240x240 px. Field of view 240x240 mm.
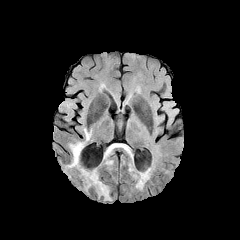
FLAIR MR.
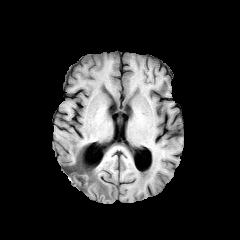
Same slice, T1-weighted magnetic resonance.
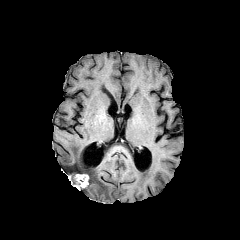
Post-contrast T1-weighted MR image.
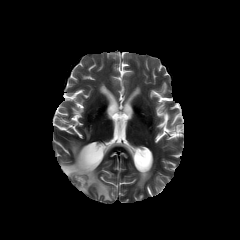
Same slice, T2-weighted MR image.
Enhancing tumor — rect(76, 174, 88, 188).
Non-enhancing tumor core — rect(64, 158, 92, 185).
Edema — rect(84, 168, 112, 200); rect(129, 163, 151, 187); rect(69, 140, 85, 165); rect(103, 144, 115, 158).